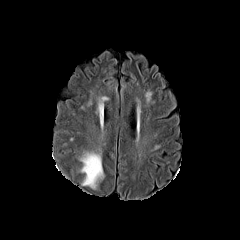
FLAIR magnetic resonance.
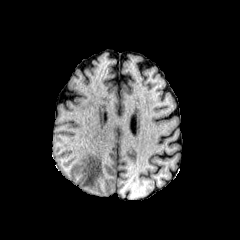
T1-weighted MR of the same slice.
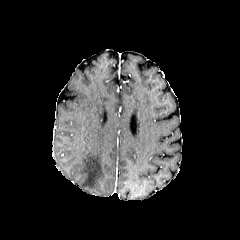
Post-contrast T1-weighted MR image of the same slice.
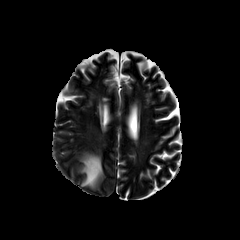
T2-weighted MRI.
Brain
edema: {"x1": 81, "y1": 152, "x2": 103, "y2": 188}